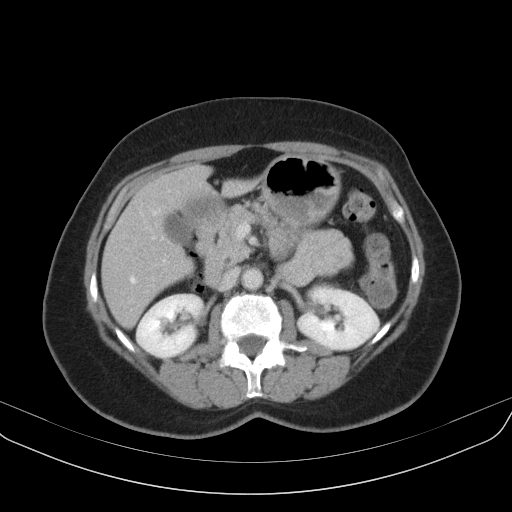

CT image. 512x512 px. • pancreas: region(208, 203, 294, 269)